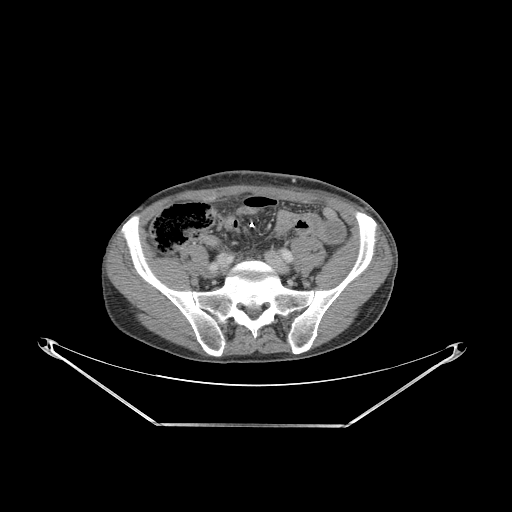 Computed tomography

<segmentation>
  <bone>bbox(122, 212, 376, 355)</bone>
</segmentation>